Slice index 63; 320x320; MR image
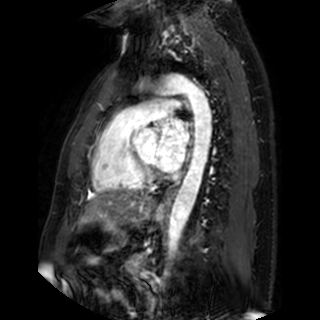 {"left_atrium": ["[x1=155, y1=118, x2=188, y2=171]"]}